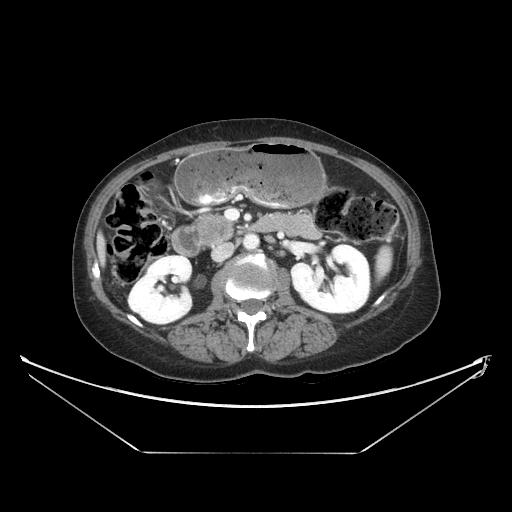 Abdomen. CT scan slice.

pancreatic_tumor:
  - (200,219,228,240)
pancreas:
  - (197,214,234,244)